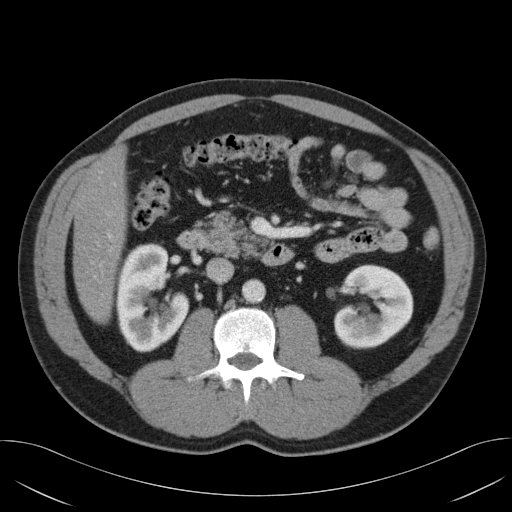

CT; Abdomen
The pancreas appears at 194, 210, 267, 259.